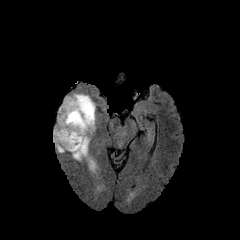
FLAIR magnetic resonance.
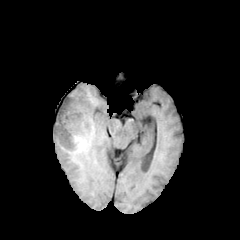
Same slice, T1-weighted magnetic resonance.
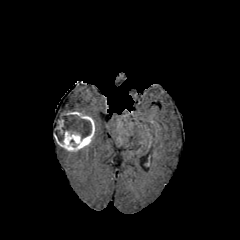
Post-contrast T1-weighted MRI of the same slice.
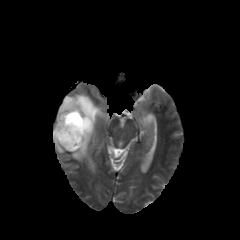
Same slice, T2-weighted magnetic resonance.
Brain
Non-enhancing tumor core: [53,114,91,142], [58,101,81,112].
Enhancing tumor: [53,112,94,150].
Edema: [53,136,97,172], [60,91,98,139].